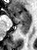
MRI

<segmentation>
  <posterior_hippocampus>region(18, 22, 30, 36)</posterior_hippocampus>
  <anterior_hippocampus>region(11, 11, 31, 22)</anterior_hippocampus>
</segmentation>